512x512; CT slice

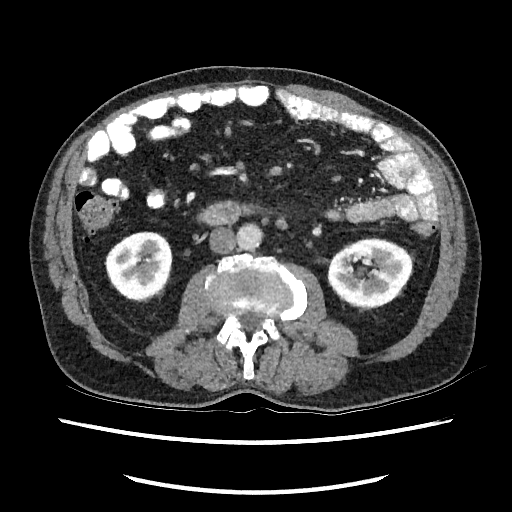

Kidney: bounding box bbox(105, 232, 171, 301); bbox(328, 238, 412, 308).